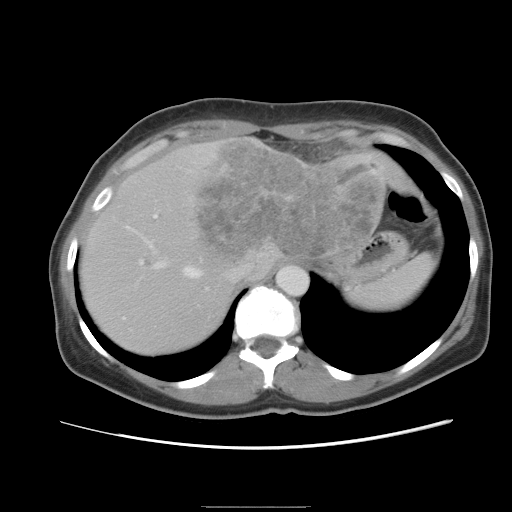
CT image | Liver
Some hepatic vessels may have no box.
6 hepatic vessel regions appear at box=[139, 259, 142, 262]; box=[154, 214, 156, 216]; box=[153, 261, 162, 267]; box=[223, 252, 262, 281]; box=[183, 266, 199, 277]; box=[148, 241, 152, 244]. The liver tumor is at box=[190, 138, 380, 271].